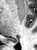

Medial temporal lobe, MRI slice
Posterior hippocampus: l=9, t=39, r=18, b=43.